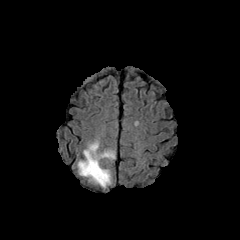
FLAIR MR.
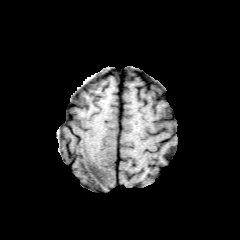
T1-weighted magnetic resonance of the same slice.
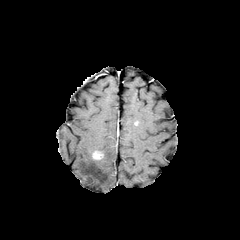
Same slice, post-contrast T1-weighted magnetic resonance.
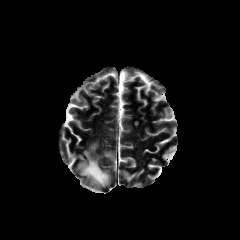
T2-weighted MR image.
<segmentation>
  <edema>(77,140,115,188)</edema>
  <enhancing_tumor>(92,151,103,159)</enhancing_tumor>
</segmentation>